Brain. Slice 53 of 155.
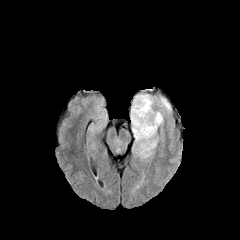
FLAIR MR image.
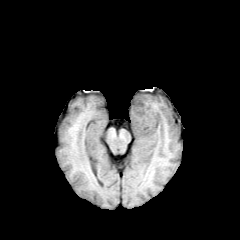
Same slice, T1-weighted MR.
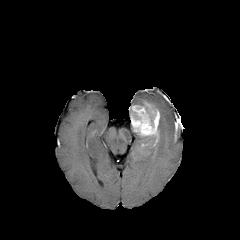
Post-contrast T1-weighted MR image.
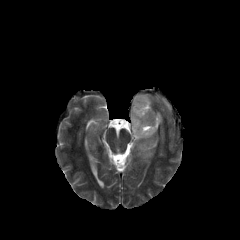
T2-weighted MR.
The enhancing tumor lies within bbox=[130, 103, 159, 136]. The non-enhancing tumor core lies within bbox=[135, 100, 152, 123]. 2 edema regions appear at bbox=[132, 130, 159, 161]; bbox=[132, 93, 171, 128].